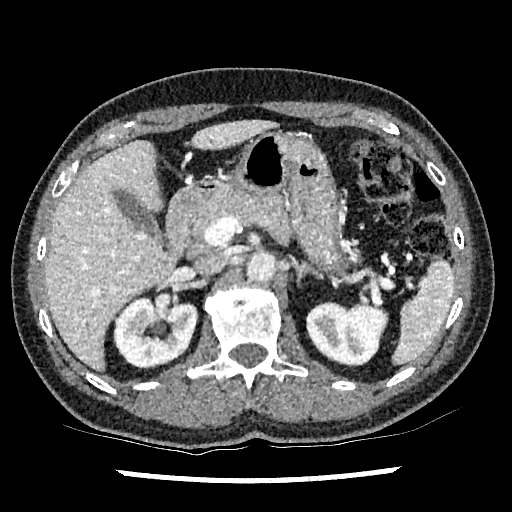 CT scan slice. 2 liver regions appear at {"x1": 191, "y1": 119, "x2": 278, "y2": 148}, {"x1": 45, "y1": 140, "x2": 177, "y2": 372}. 2 kidney regions are located at {"x1": 115, "y1": 295, "x2": 195, "y2": 366}, {"x1": 307, "y1": 304, "x2": 384, "y2": 363}.